CT; Image size 512x512; Abdomen; Field of view 407x407 mm

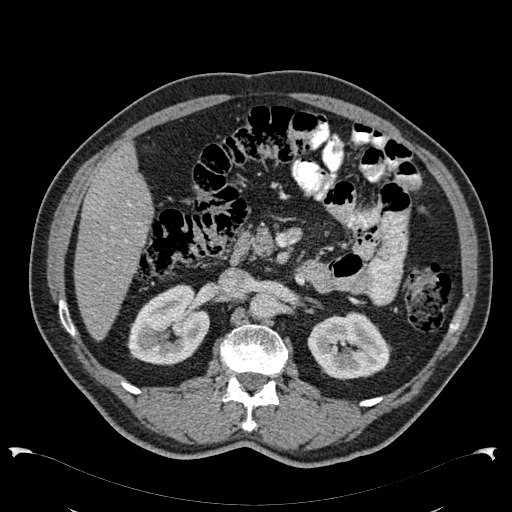
kidney:
  - 308:312:389:379
  - 128:285:212:364
liver:
  - 75:140:152:341